Slice 22/93, 512x512, Computed tomography 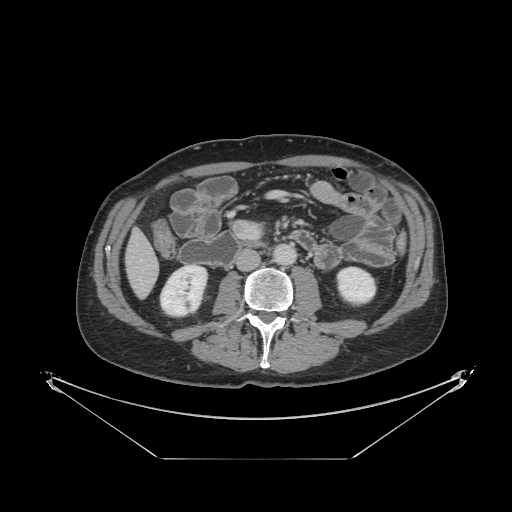
<segmentation>
  <pancreas>(249,221,265,240)</pancreas>
  <pancreatic_tumor>(231,219,263,240)</pancreatic_tumor>
</segmentation>